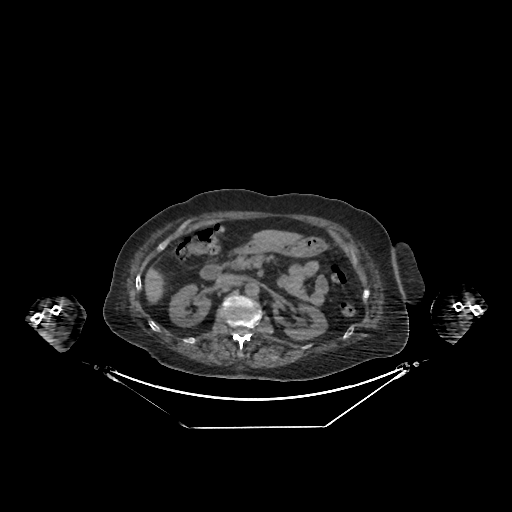
Abdomen | CT
Kidney: bounding box left=280, top=304, right=327, bottom=340; left=169, top=284, right=210, bottom=326.
Liver: bounding box left=144, top=266, right=166, bottom=304; left=248, top=229, right=307, bottom=245.